CT slice
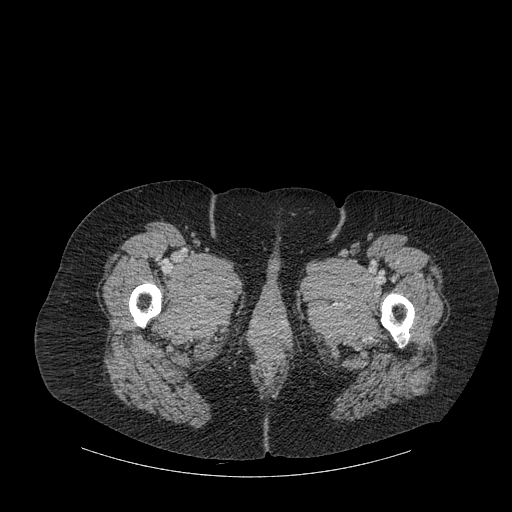
2 bone regions are located at {"x1": 129, "y1": 283, "x2": 161, "y2": 326}, {"x1": 381, "y1": 294, "x2": 414, "y2": 347}.